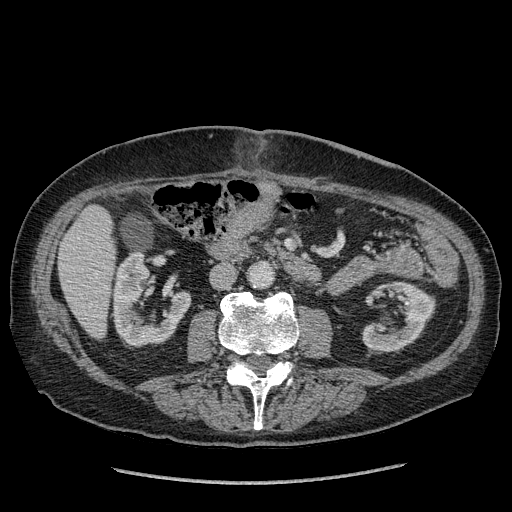
Image size 512x512; Liver; CT

kidney:
  - (x1=362, y1=282, x2=434, y2=351)
  - (x1=113, y1=252, x2=190, y2=345)
liver:
  - (x1=58, y1=205, x2=115, y2=339)